FLAIR MR.
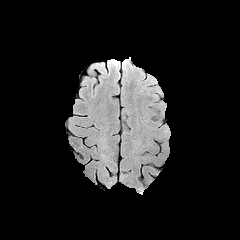
T1-weighted magnetic resonance.
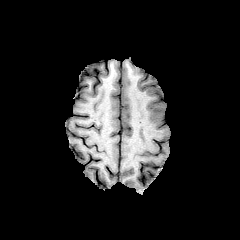
Post-contrast T1-weighted MR image.
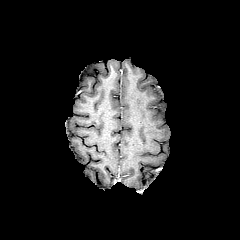
T2-weighted MR.
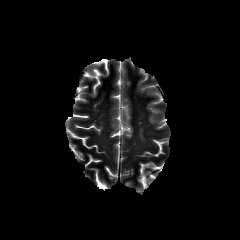
Brain
The edema is bounded by bbox(137, 84, 147, 93).